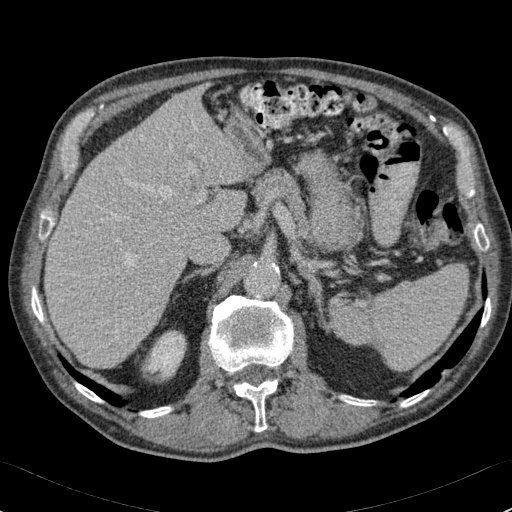
CT image; 512x512 px; Liver
Annotated regions:
- kidney: box=[148, 332, 183, 376]
- liver: box=[45, 86, 245, 367]